Field of view 240 mm wide, 1.00 mm slice spacing
FLAIR magnetic resonance.
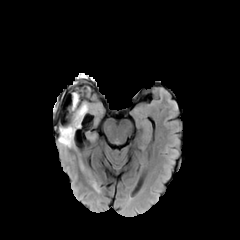
T1-weighted MRI.
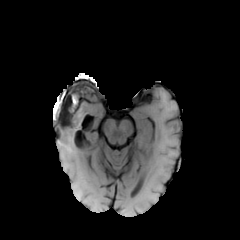
Post-contrast T1-weighted MR.
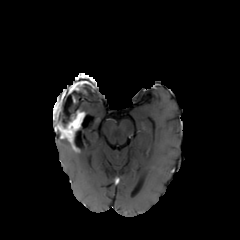
T2-weighted MR image.
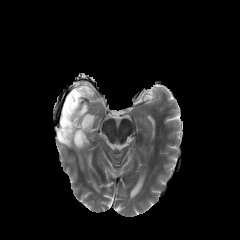
2 edema regions are bounded by <bbox>71, 92, 88, 113</bbox>, <bbox>59, 140, 71, 148</bbox>. The enhancing tumor lies within <bbox>56, 110, 84, 141</bbox>. The non-enhancing tumor core is bounded by <bbox>54, 91, 77, 129</bbox>.